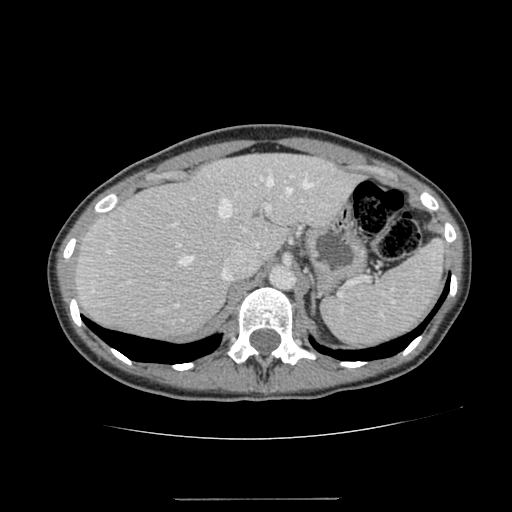

512x512; CT
The liver is located at (x1=76, y1=154, x2=362, y2=339).